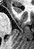
MR image, Medial temporal lobe
Anterior hippocampus at 13:7:21:13.